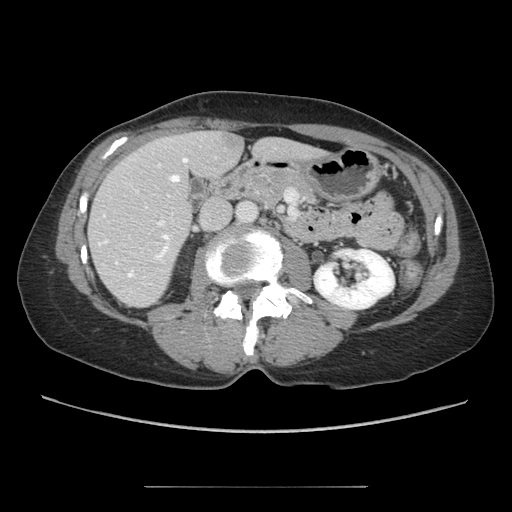 Image size 512x512, Abdomen, CT scan slice

{"pancreas": ["box(227, 164, 321, 212)"]}